512x512 px, Field of view 358 mm wide, 1.50 mm slice spacing, Abdomen, CT slice, Slice 70 of 161
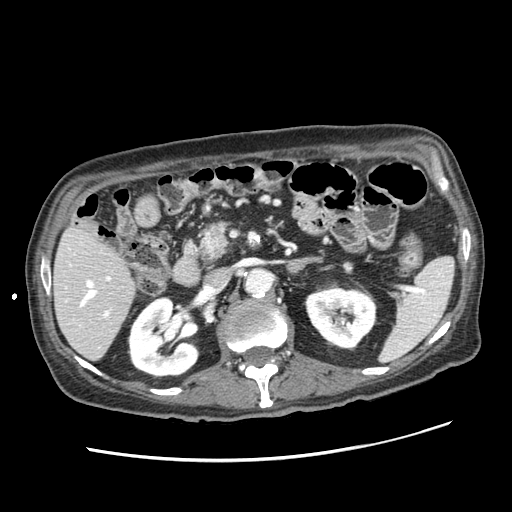
pancreatic_tumor:
  - box=[212, 227, 222, 237]
pancreas:
  - box=[200, 223, 228, 262]